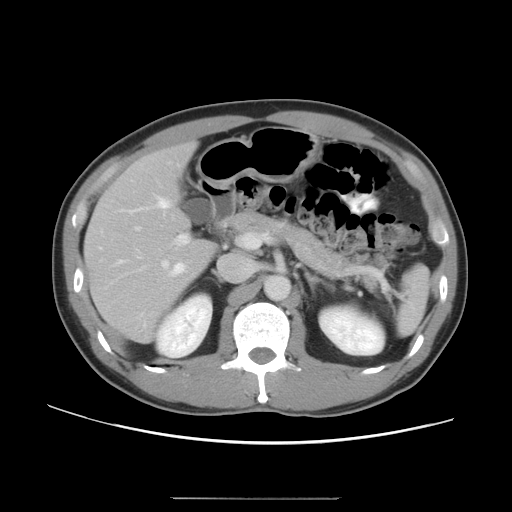

512x512 px, Computed tomography
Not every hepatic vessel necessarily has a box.
Hepatic vessel — [141,313,143,316], [136,226,140,230], [141,267,145,269], [181,235,183,237], [157,197,171,208], [138,257,141,258], [99,247,101,248], [144,323,145,325], [125,208,145,213], [162,261,186,275].